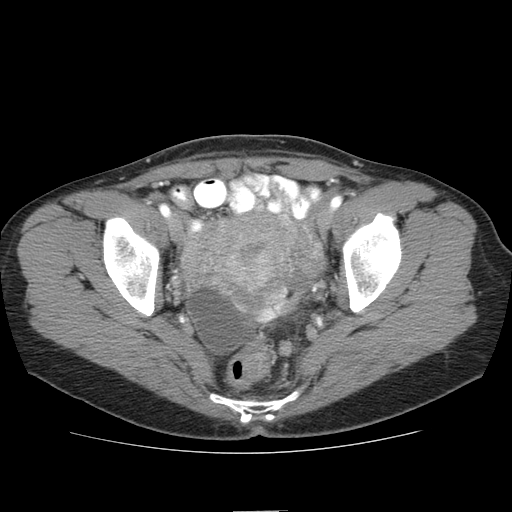
512x512; CT image
The colon tumor is bounded by bbox(245, 352, 270, 381).